CT scan slice, 512x512

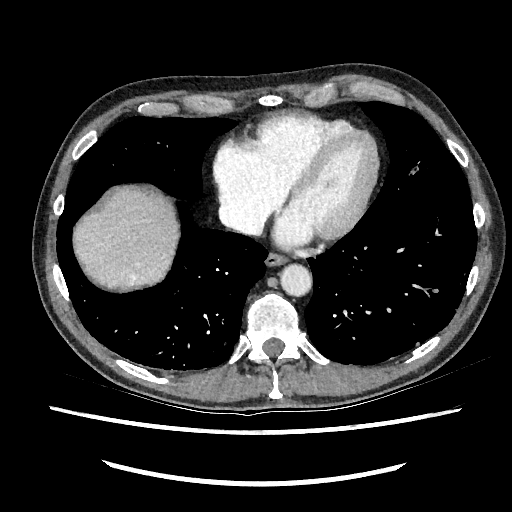

• liver: (74,192,178,285)